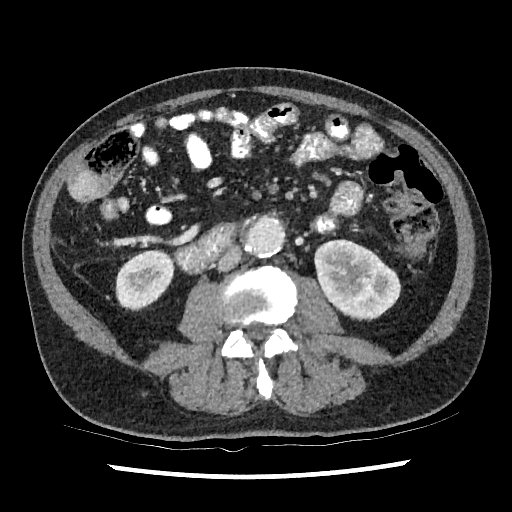 Abdomen; CT
Segmented structures:
* kidney: (left=116, top=251, right=173, bottom=308), (left=315, top=240, right=400, bottom=318)